Slice 83 of 155, Image size 240x240
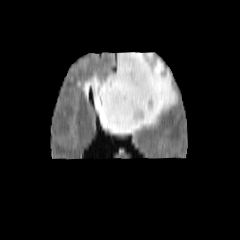
FLAIR magnetic resonance.
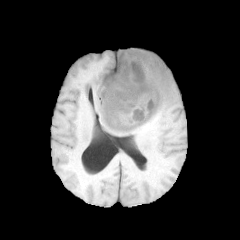
T1-weighted magnetic resonance.
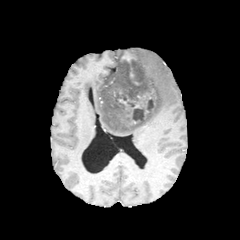
Post-contrast T1-weighted MR image.
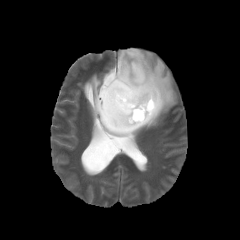
Same slice, T2-weighted MR.
Segmented structures:
• non-enhancing tumor core: {"x1": 107, "y1": 49, "x2": 157, "y2": 127}
• enhancing tumor: {"x1": 122, "y1": 51, "x2": 135, "y2": 61}
• edema: {"x1": 116, "y1": 49, "x2": 124, "y2": 63}, {"x1": 90, "y1": 48, "x2": 177, "y2": 134}